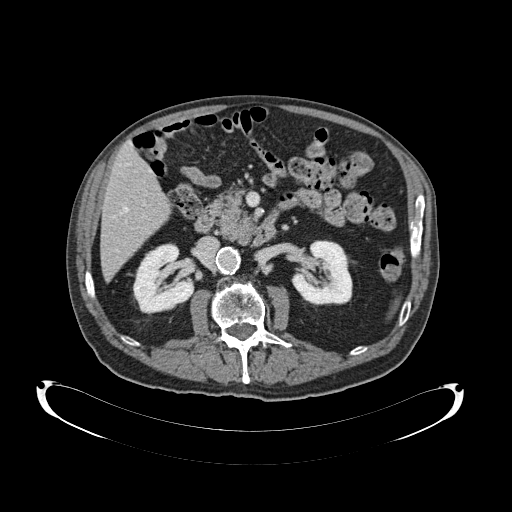
Image size 512x512. CT slice.
pancreas: (215,189,257,245)